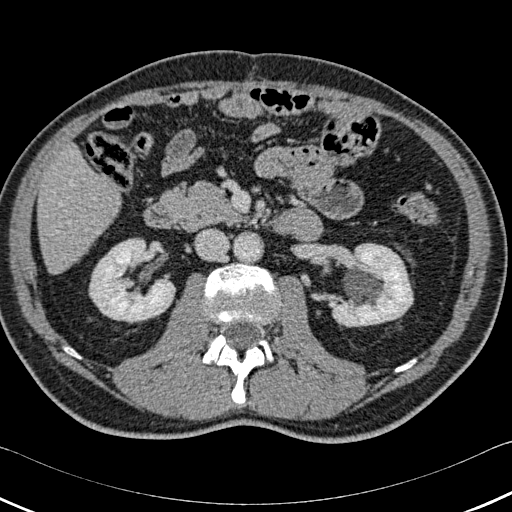

Image size 512x512. CT. Liver. 5 bone regions are bounded by 204,264,277,323; 65,347,80,358; 395,359,415,371; 203,335,264,404; 259,340,272,361. The liver appears at 38,148,120,269. 2 kidney regions are located at 90,239,174,321; 333,244,412,325.